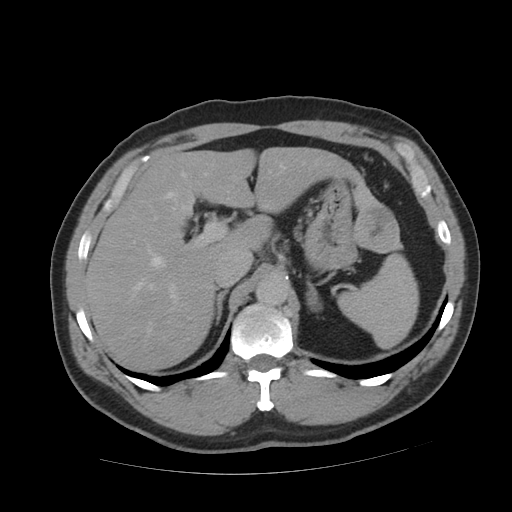

Abdomen. 512x512 px. CT slice.

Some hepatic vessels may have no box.
Liver tumor: bounding box (left=356, top=209, right=398, bottom=249).
Hepatic vessel: bounding box (left=167, top=192, right=174, bottom=196), (left=182, top=173, right=185, bottom=176), (left=149, top=283, right=153, bottom=287), (left=168, top=284, right=177, bottom=303), (left=196, top=243, right=204, bottom=245), (left=135, top=284, right=139, bottom=288), (left=281, top=166, right=283, bottom=167), (left=149, top=251, right=164, bottom=267), (left=205, top=173, right=207, bottom=174), (left=172, top=207, right=175, bottom=210).